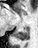
MR image; Medial temporal lobe; Image size 38x48

Posterior hippocampus: region(16, 27, 28, 40).